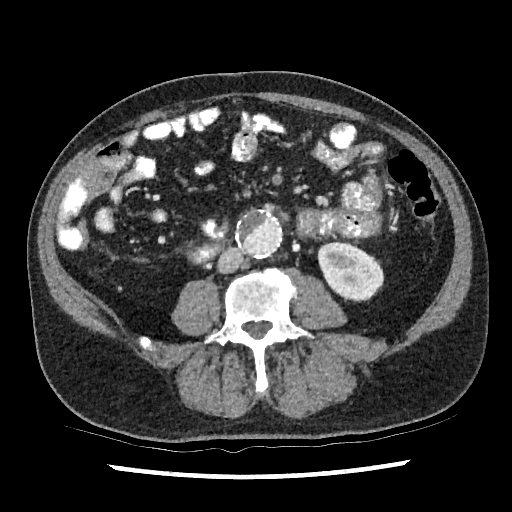
CT image.

kidney:
  - bbox=[321, 244, 382, 299]